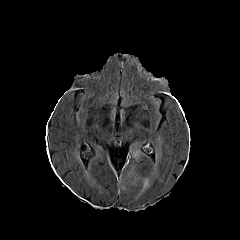
FLAIR MR image.
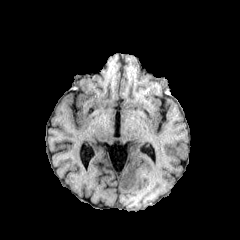
T1-weighted MR image.
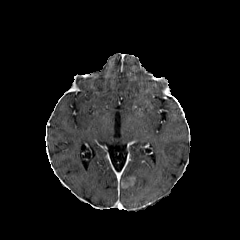
Post-contrast T1-weighted MRI.
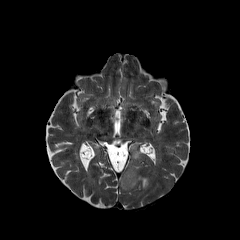
Same slice, T2-weighted magnetic resonance.
Image size 240x240. Brain.
Edema — 151, 145, 160, 174; 131, 150, 141, 159; 137, 176, 149, 195.
Enhancing tumor — 120, 174, 136, 189.